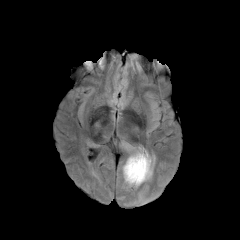
FLAIR magnetic resonance.
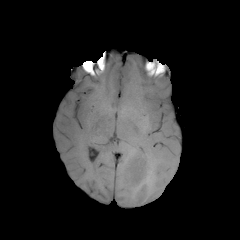
T1-weighted MRI.
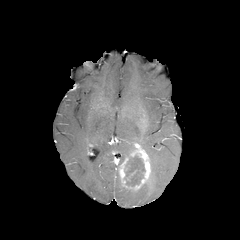
Post-contrast T1-weighted MR image of the same slice.
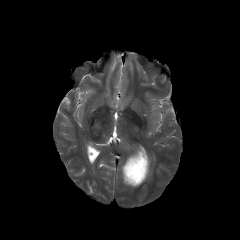
T2-weighted MRI.
Image size 240x240. Brain.
The enhancing tumor is at rect(120, 150, 149, 189). The non-enhancing tumor core is bounded by rect(125, 156, 144, 185). The edema is bounded by rect(146, 153, 152, 180).